CT slice, Slice 30/104, Field of view 442 mm wide, 2.50 mm slice spacing

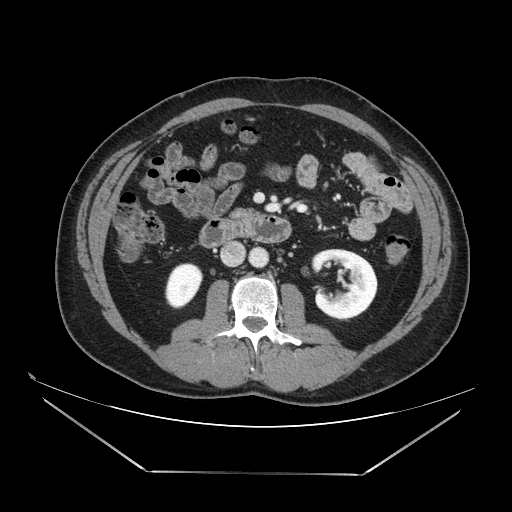

Pancreas — l=230, t=207, r=256, b=219.